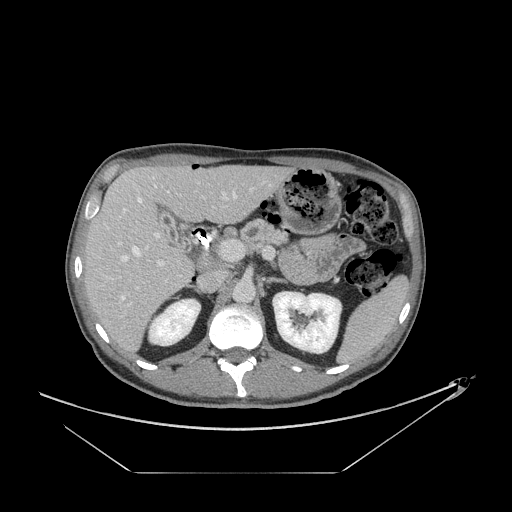
Computed tomography | Abdomen

Pancreas: l=240, t=220, r=288, b=248.